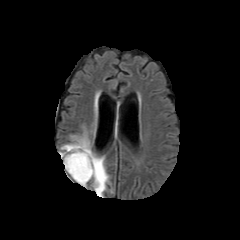
FLAIR MR image.
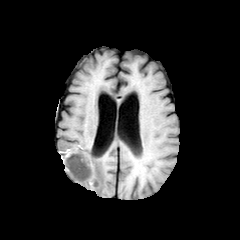
T1-weighted MRI.
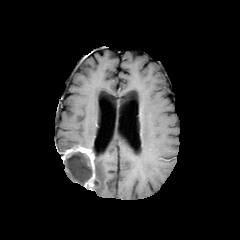
Same slice, post-contrast T1-weighted magnetic resonance.
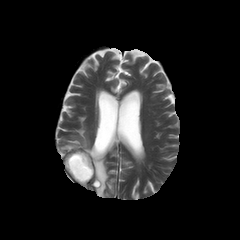
Same slice, T2-weighted MR image.
• enhancing tumor: [63,147,94,186]
• edema: [66,165,77,182], [60,135,90,152], [86,156,111,195]
• non-enhancing tumor core: [64,151,92,187]